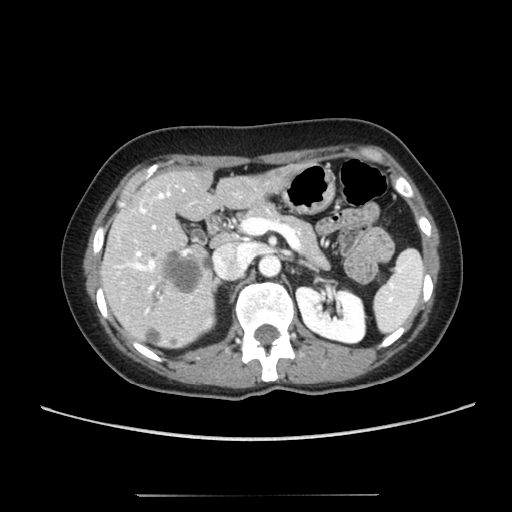
CT image.
<segmentation>
  <hepatic_lesion>(x1=168, y1=337, x2=177, y2=346), (x1=163, y1=247, x2=211, y2=294), (x1=143, y1=326, x2=161, y2=345)</hepatic_lesion>
  <liver>(x1=100, y1=162, x2=306, y2=349)</liver>
  <kidney>(x1=296, y1=288, x2=364, y2=342)</kidney>
</segmentation>